35x40 px; Magnetic resonance; Medial temporal lobe; Slice 24 of 40

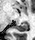 The posterior hippocampus appears at 14,23,28,31.